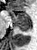
MRI slice. Medial temporal lobe.

• anterior hippocampus: bbox=[8, 10, 30, 23]
• posterior hippocampus: bbox=[15, 24, 30, 31]